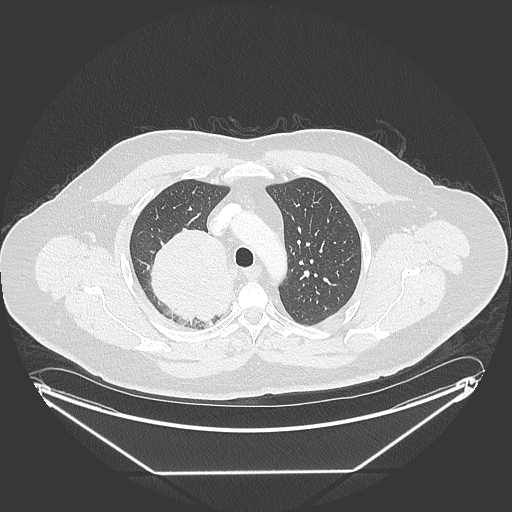

512x512 px; Thorax; CT
Lung tumor — {"x1": 148, "y1": 228, "x2": 235, "y2": 328}.